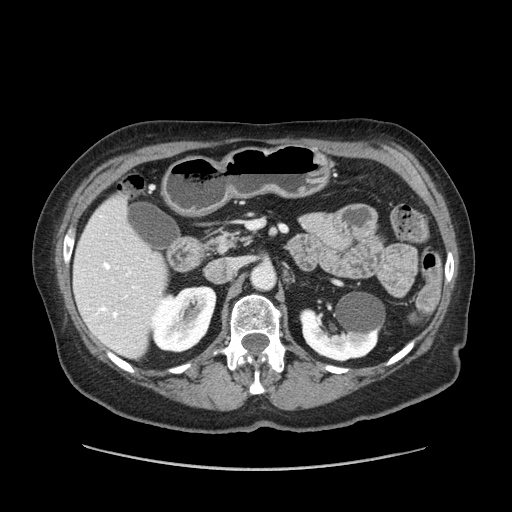

Abdomen. Computed tomography. Pancreas = <box>211,232,251,253</box>.